Computed tomography. Field of view 700x700 mm. Liver. 512x512 px.

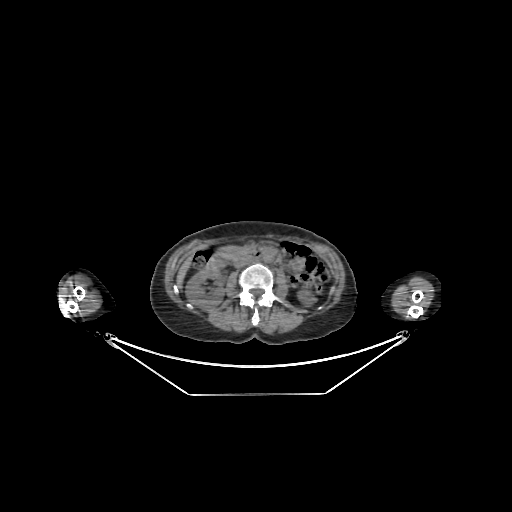

Segmented structures:
- liver: 177, 257, 191, 286
- kidney: 185, 268, 226, 310; 297, 287, 317, 307